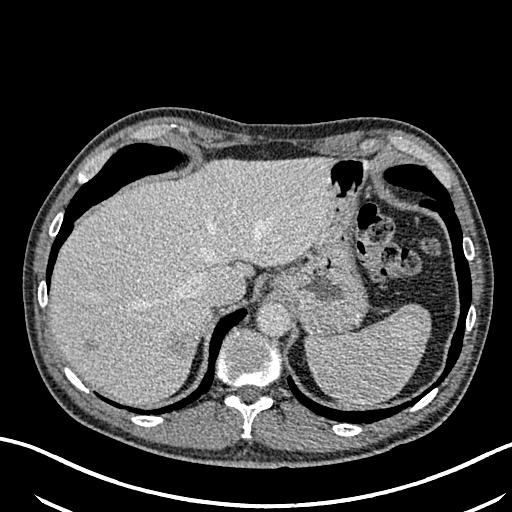

512x512 px; CT slice

liver: left=50, top=156, right=334, bottom=403 | hepatic lesion: left=85, top=342, right=97, bottom=351; left=168, top=333, right=191, bottom=359